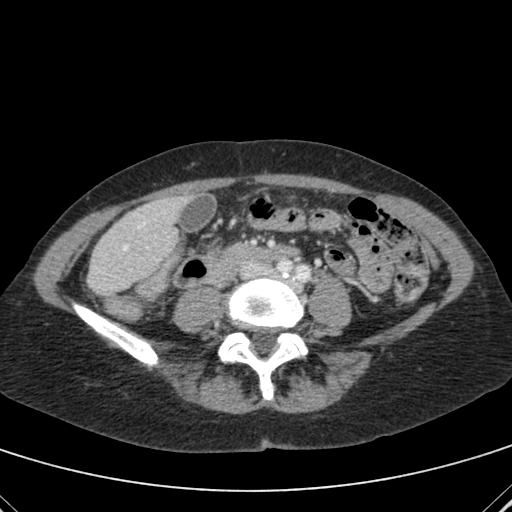

Image size 512x512 | CT slice

The liver is located at box=[88, 196, 189, 293].